FLAIR MR image.
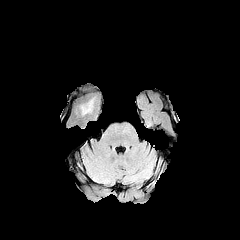
T1-weighted magnetic resonance.
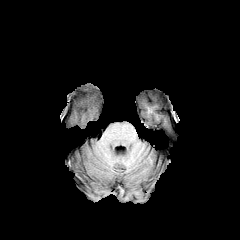
Post-contrast T1-weighted MRI.
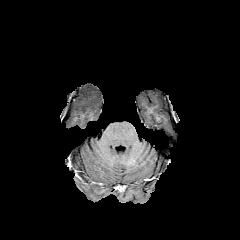
T2-weighted MR image.
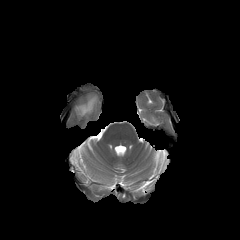
240x240. Brain.
Edema — l=80, t=98, r=94, b=114.